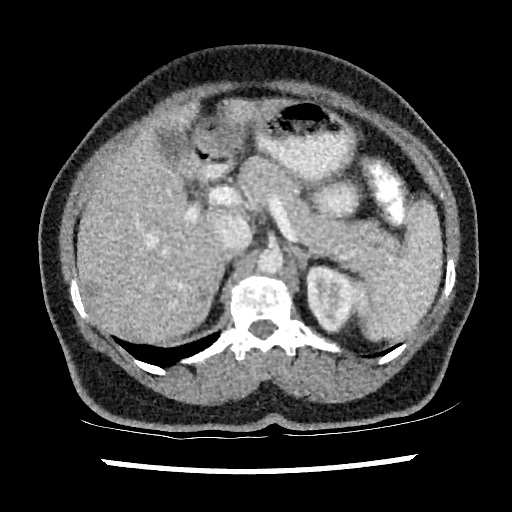 CT scan slice. 512x512 px. Liver.

{
  "kidney": [
    "(left=307, top=267, right=365, bottom=330)"
  ],
  "hepatic_lesion": [
    "(left=86, top=282, right=99, bottom=298)",
    "(left=198, top=289, right=207, bottom=301)"
  ],
  "liver": [
    "(left=262, top=99, right=288, bottom=119)",
    "(left=77, top=103, right=228, bottom=341)",
    "(left=228, top=100, right=253, bottom=122)"
  ]
}